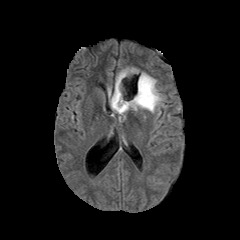
FLAIR magnetic resonance.
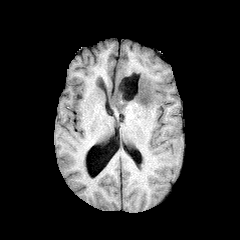
T1-weighted MR image of the same slice.
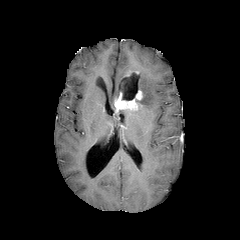
Post-contrast T1-weighted MRI.
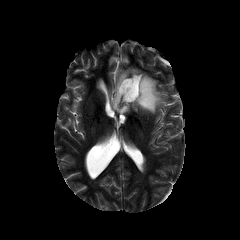
T2-weighted MR image of the same slice.
Head
• non-enhancing tumor core: bbox=[114, 80, 151, 106]
• enhancing tumor: bbox=[114, 90, 143, 111]
• edema: bbox=[108, 68, 163, 116]